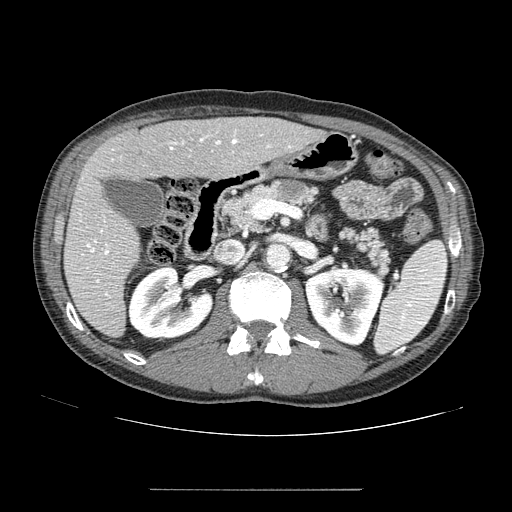
CT scan slice
Segmented structures:
• pancreas: (left=224, top=180, right=283, bottom=232), (left=281, top=185, right=316, bottom=205), (left=341, top=228, right=389, bottom=274)
• pancreatic tumor: (left=275, top=180, right=305, bottom=202)